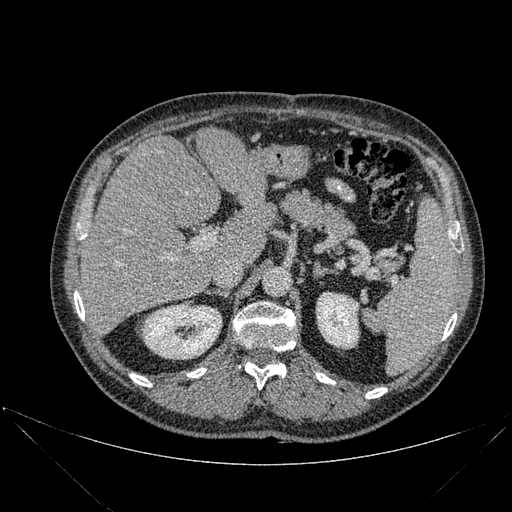 512x512 px | CT slice
Bone = (left=442, top=313, right=456, bottom=340), (left=366, top=387, right=386, bottom=398), (left=187, top=368, right=206, bottom=377), (left=130, top=374, right=151, bottom=386), (left=233, top=302, right=295, bottom=351), (left=449, top=223, right=462, bottom=252), (left=74, top=291, right=84, bottom=320), (left=76, top=223, right=86, bottom=239), (left=316, top=373, right=334, bottom=383), (left=245, top=362, right=286, bottom=389).
Liver = (left=197, top=126, right=273, bottom=267), (left=79, top=136, right=222, bottom=336).
Kidney = (left=316, top=292, right=358, bottom=347), (left=143, top=304, right=221, bottom=358).